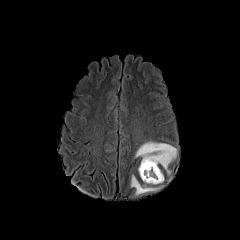
FLAIR MR.
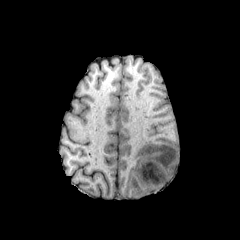
T1-weighted MR image.
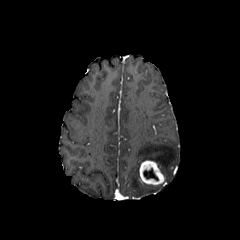
Post-contrast T1-weighted MR.
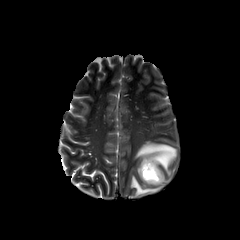
T2-weighted MR image.
240x240. Brain.
Segmented structures:
- non-enhancing tumor core: bbox=[143, 168, 157, 179]
- edema: bbox=[131, 175, 160, 194]; bbox=[135, 141, 176, 174]
- enhancing tumor: bbox=[138, 159, 164, 185]